Computed tomography | 512x512 | Field of view 424x424 mm 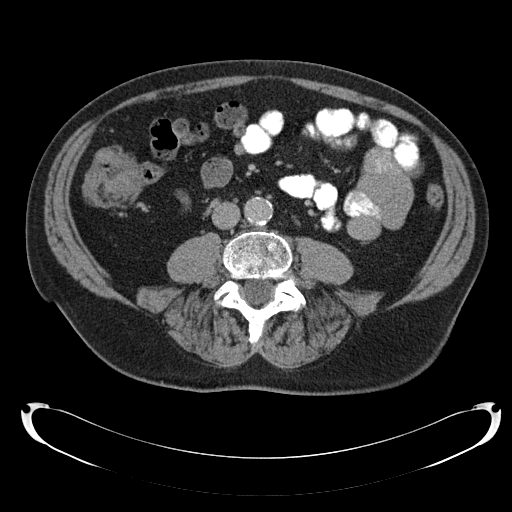

colon_tumor:
  - [81, 149, 143, 205]